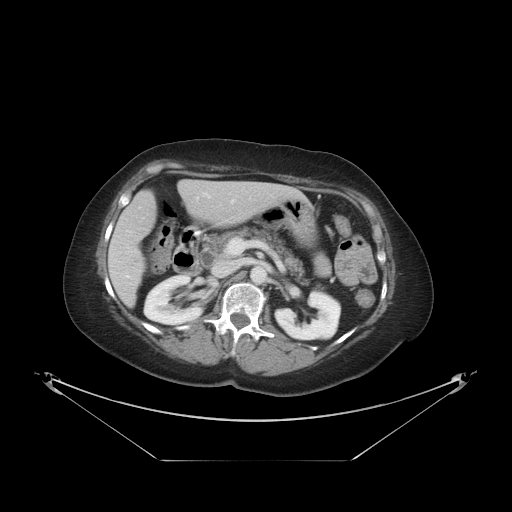 CT scan slice | 512x512 px
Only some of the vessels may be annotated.
2 hepatic vessel regions are located at [232,200,233,202], [226,239,235,254].